CT scan slice
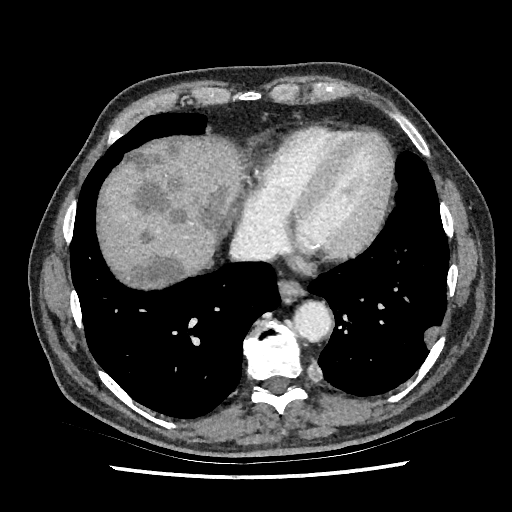

The liver appears at 99 138 241 275. 6 liver lesion regions are bounded by 139 230 154 245, 116 254 185 287, 197 182 235 240, 121 151 164 173, 132 173 188 226, 165 138 190 158.